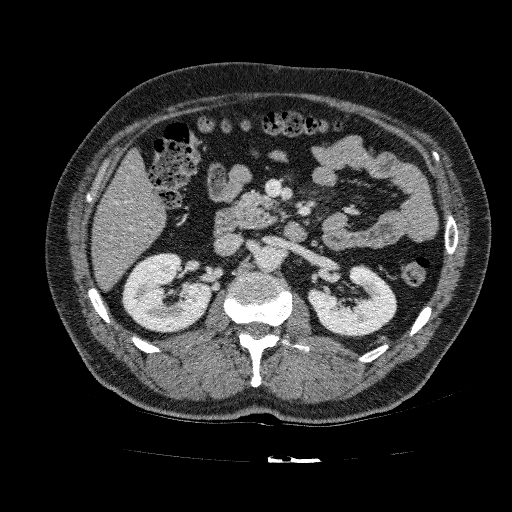 CT scan slice; Abdomen

liver: x1=91 y1=148 x2=166 y2=289 | kidney: x1=123 y1=254 x2=210 y2=331, x1=309 y1=267 x2=395 y2=335